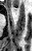
MR
The anterior hippocampus appears at rect(14, 8, 16, 10).